FLAIR MRI.
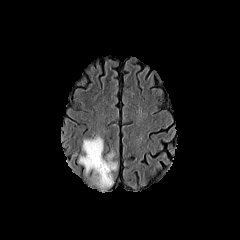
T1-weighted MR image.
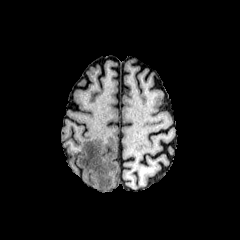
Post-contrast T1-weighted magnetic resonance.
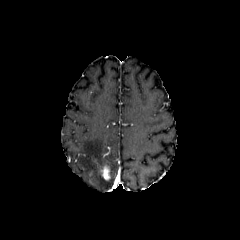
T2-weighted MR.
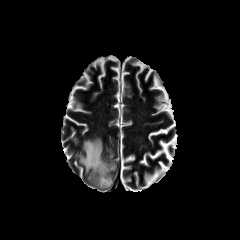
Head
enhancing tumor: rect(100, 165, 110, 180) | edema: rect(79, 137, 116, 189)